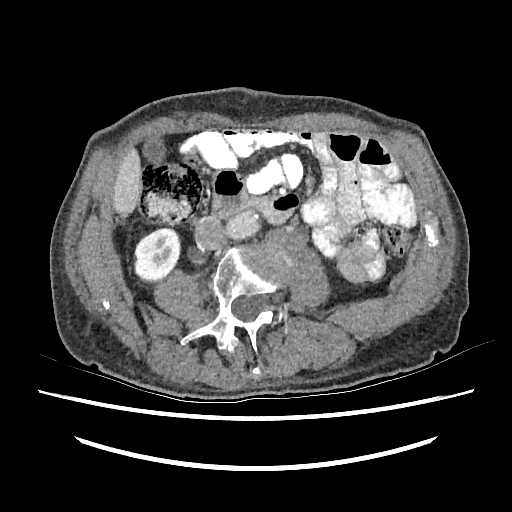 CT slice. Abdomen.

Annotated regions:
- kidney: 136,229,179,279
- liver: 113,149,140,214